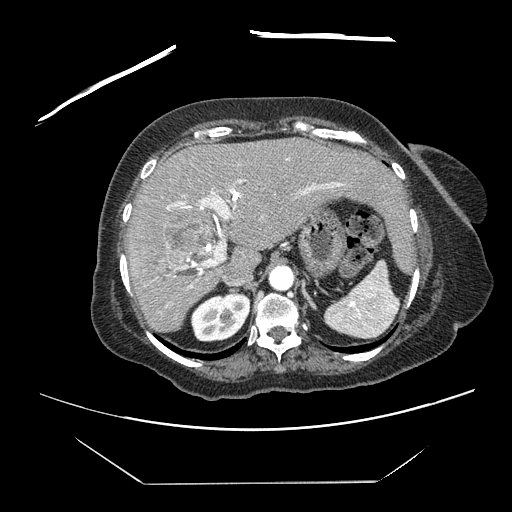

Computed tomography, Abdomen

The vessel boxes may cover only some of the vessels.
Hepatic vessel = 300 182 343 194, 182 266 185 268, 198 189 231 219, 217 219 222 236, 182 195 184 197, 166 200 190 209, 238 180 241 182, 202 242 224 266, 191 262 194 266.
Liver tumor = 167 213 209 262.